CT slice; Abdomen
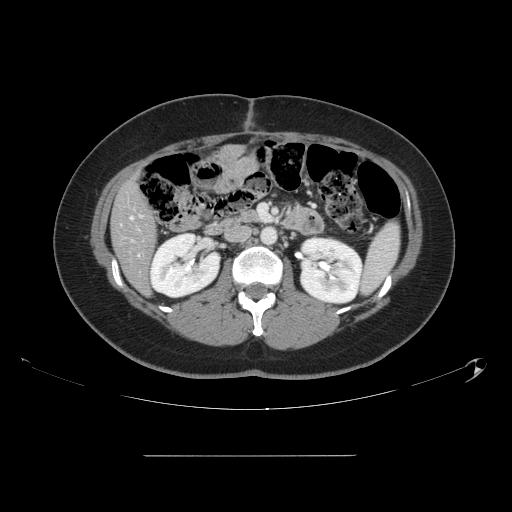
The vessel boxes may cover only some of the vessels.
Hepatic vessel = region(130, 217, 132, 219).